Head.
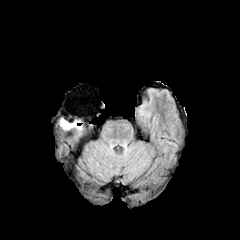
FLAIR magnetic resonance.
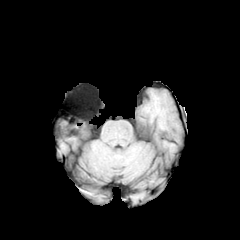
T1-weighted MR.
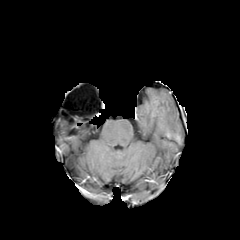
Post-contrast T1-weighted MR.
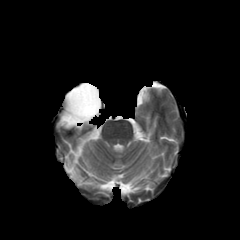
T2-weighted magnetic resonance.
Edema at (60, 119, 81, 130).